Head
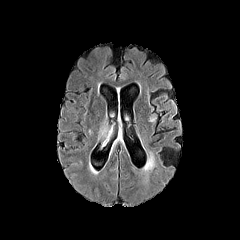
FLAIR magnetic resonance.
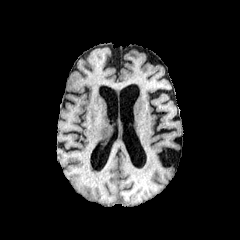
Same slice, T1-weighted MRI.
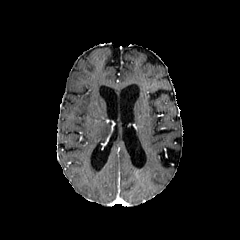
Same slice, post-contrast T1-weighted MR.
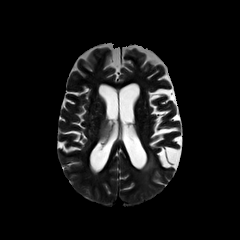
T2-weighted MR image.
• edema: left=97, top=126, right=109, bottom=140